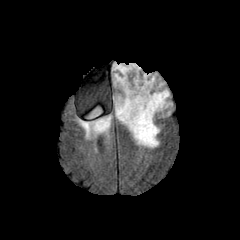
FLAIR MR image.
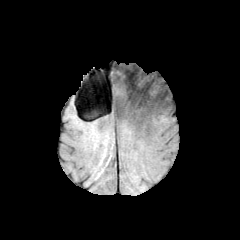
Same slice, T1-weighted MR image.
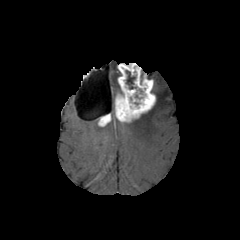
Same slice, post-contrast T1-weighted MRI.
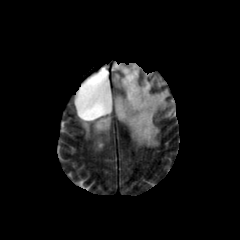
T2-weighted MR.
4 edema regions are located at (x1=82, y1=118, x2=109, y2=135), (x1=86, y1=107, x2=101, y2=118), (x1=112, y1=64, x2=119, y2=86), (x1=120, y1=74, x2=172, y2=147). The non-enhancing tumor core appears at (x1=126, y1=70, x2=135, y2=85). 2 enhancing tumor regions appear at (x1=98, y1=114, x2=109, y2=125), (x1=115, y1=64, x2=155, y2=121).